Slice index 40; Head
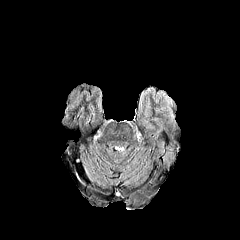
FLAIR magnetic resonance.
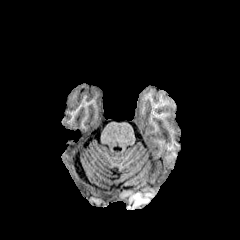
T1-weighted MR.
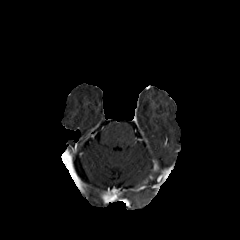
Same slice, post-contrast T1-weighted MR image.
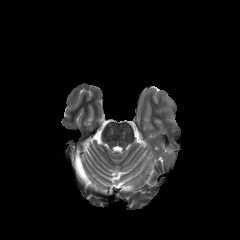
T2-weighted magnetic resonance.
Edema — (x1=158, y1=142, x2=164, y2=157).